Liver; CT

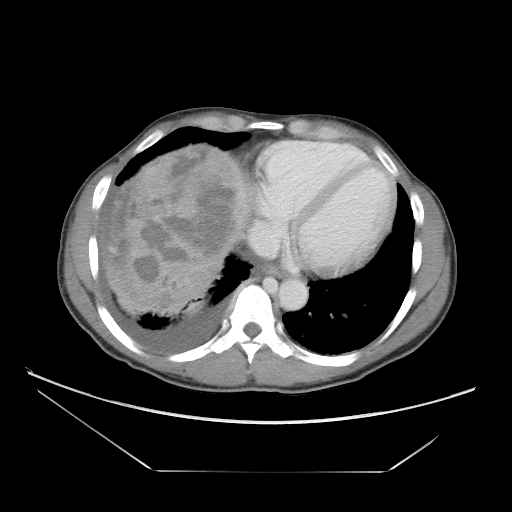

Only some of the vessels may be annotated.
liver_tumor:
  - rect(103, 146, 246, 312)